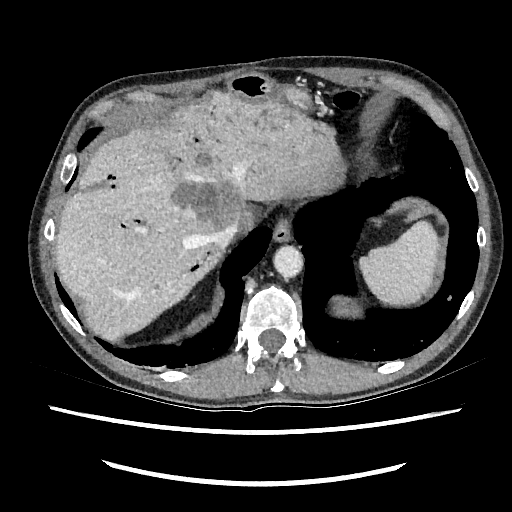
CT image; 512x512
Annotated regions:
* focal liver lesion: rect(173, 179, 252, 231); rect(83, 179, 107, 192); rect(195, 153, 211, 166); rect(165, 150, 181, 170)
* liver: rect(56, 90, 345, 338); rect(224, 215, 238, 229)